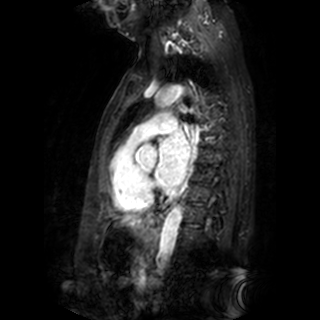 Heart, MR image
The left atrium is located at [x1=155, y1=131, x2=189, y2=187].